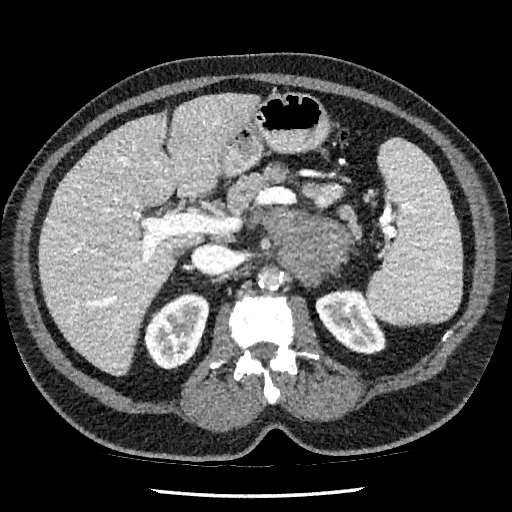 Liver, CT image
<segmentation>
  <liver>x1=40, y1=94, x2=259, y2=374</liver>
  <kidney>x1=316, y1=291, x2=384, y2=352; x1=145, y1=295, x2=208, y2=368</kidney>
</segmentation>